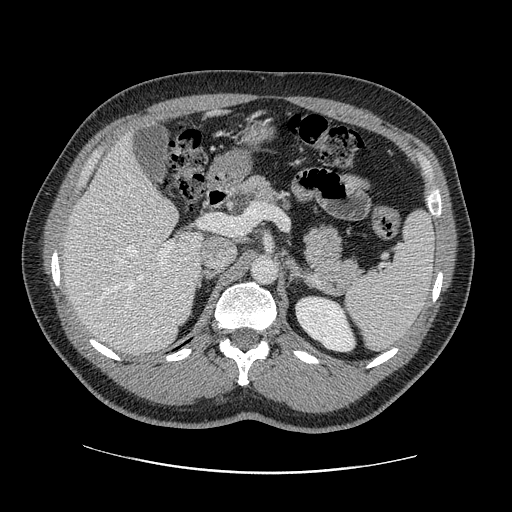 CT scan slice.

pancreas: [x1=301, y1=223, x2=363, y2=291], [x1=225, y1=175, x2=291, y2=218] | pancreatic tumor: [x1=230, y1=191, x2=258, y2=216]